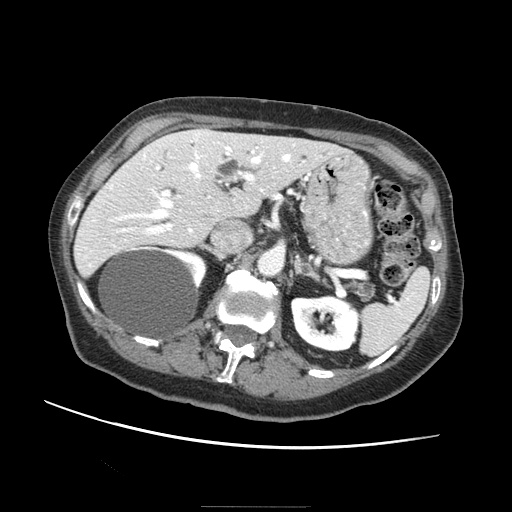 CT
Segmented structures:
* pancreas: [352,280,374,299]